Brain
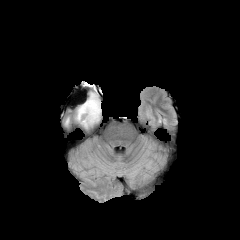
FLAIR MR.
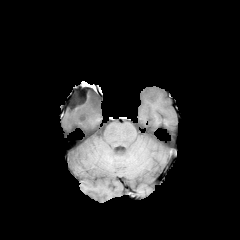
T1-weighted MR of the same slice.
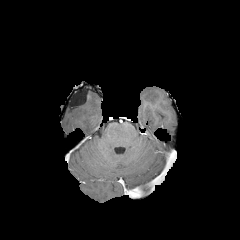
Post-contrast T1-weighted MR image.
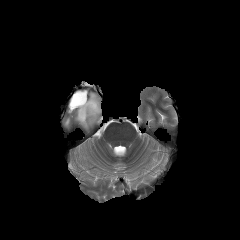
Same slice, T2-weighted MRI.
Edema at 75, 91, 101, 128.